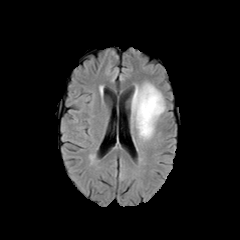
FLAIR MR.
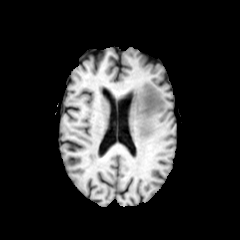
T1-weighted MR image.
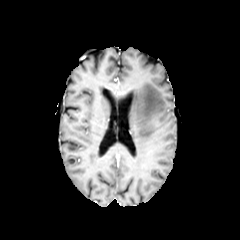
Post-contrast T1-weighted magnetic resonance.
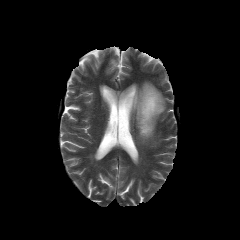
T2-weighted MR image of the same slice.
Brain
Annotated regions:
- edema: x1=132 y1=83 x2=164 y2=139